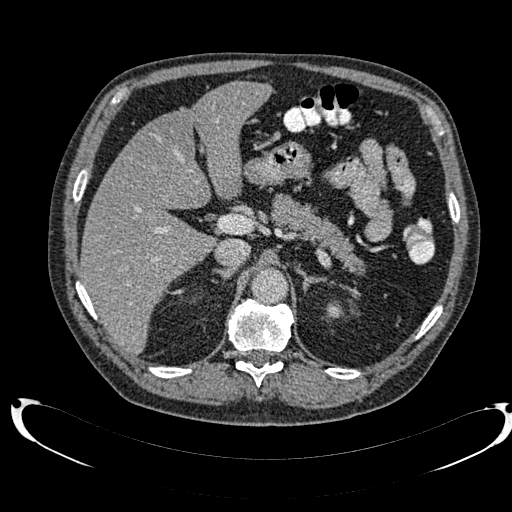

CT slice | Image size 512x512
The liver lesion is at (138, 112, 188, 170). The liver is located at (80, 81, 272, 353).